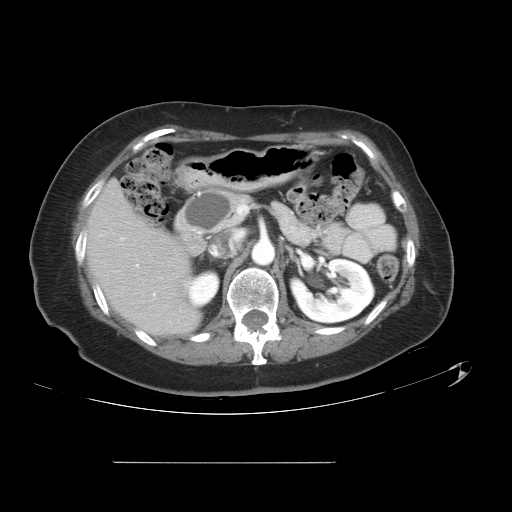 CT slice
2 pancreas regions appear at {"x1": 271, "y1": 201, "x2": 319, "y2": 246}, {"x1": 173, "y1": 187, "x2": 253, "y2": 235}. The pancreatic tumor is at {"x1": 185, "y1": 193, "x2": 229, "y2": 230}.